Image size 512x512, Field of view 360 mm wide, 2.50 mm slice spacing, CT, Abdomen 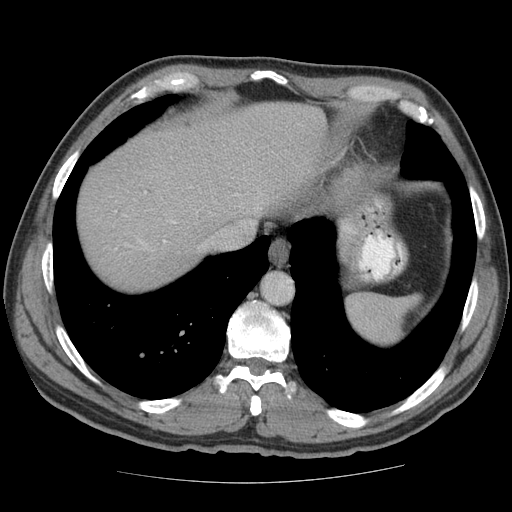 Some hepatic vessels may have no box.
<segmentation>
  <hepatic_vessel>bbox(199, 221, 253, 248); bbox(132, 234, 154, 251)</hepatic_vessel>
</segmentation>